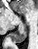

38x49 px; Hippocampus; MR
posterior_hippocampus:
  - rect(12, 30, 27, 42)